Brain. Field of view 240x240 mm.
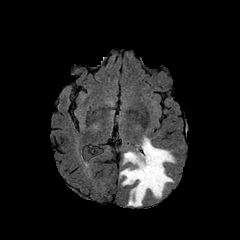
FLAIR MR.
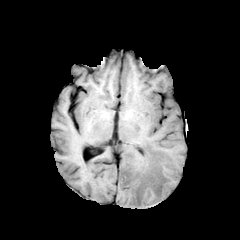
Same slice, T1-weighted MRI.
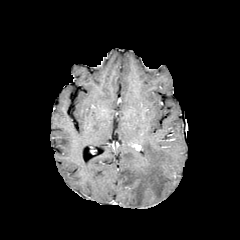
Post-contrast T1-weighted MRI.
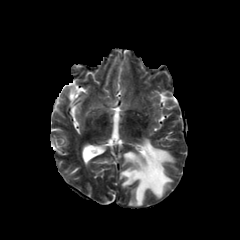
T2-weighted MR image.
Findings:
* edema: (x1=119, y1=136, x2=175, y2=206)